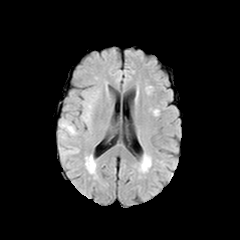
FLAIR MRI.
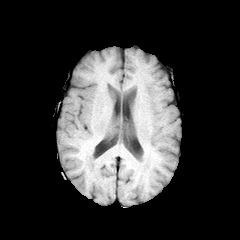
Same slice, T1-weighted MR image.
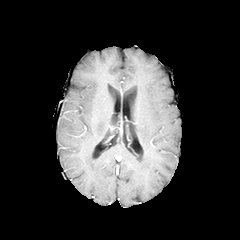
Post-contrast T1-weighted MRI.
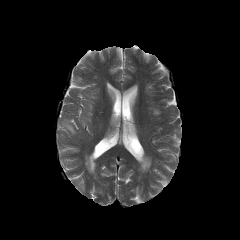
T2-weighted magnetic resonance.
Brain
3 edema regions appear at bbox=[59, 120, 77, 135]; bbox=[83, 101, 93, 122]; bbox=[59, 147, 79, 155].